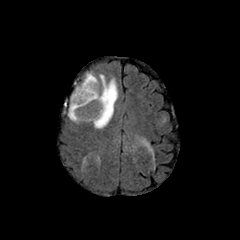
FLAIR MR image.
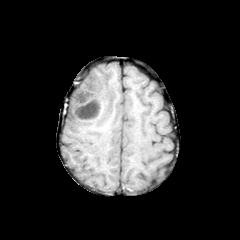
Same slice, T1-weighted MR.
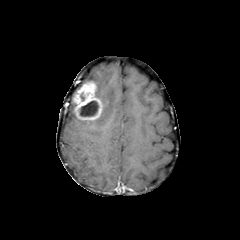
Post-contrast T1-weighted magnetic resonance.
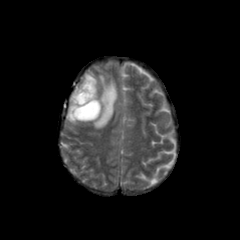
T2-weighted MRI.
Head
{
  "enhancing_tumor": [
    "[x1=72, y1=81, x2=101, y2=120]"
  ],
  "non-enhancing_tumor_core": [
    "[x1=77, y1=101, x2=98, y2=117]"
  ],
  "edema": [
    "[x1=77, y1=73, x2=117, y2=128]",
    "[x1=67, y1=101, x2=81, y2=122]"
  ]
}